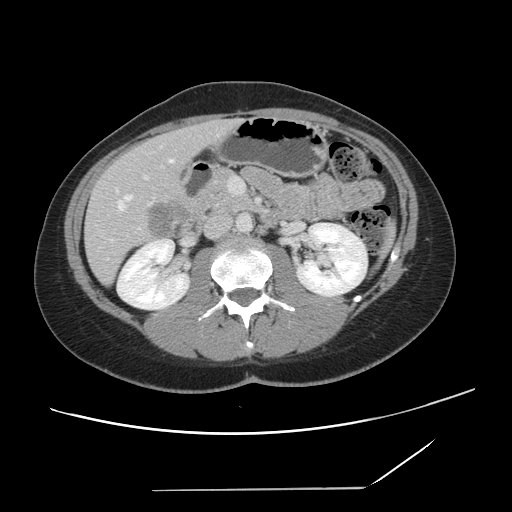
CT.

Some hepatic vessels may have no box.
The liver tumor appears at {"x1": 148, "y1": 200, "x2": 186, "y2": 235}. 7 hepatic vessel regions are located at {"x1": 116, "y1": 189, "x2": 117, "y2": 191}, {"x1": 118, "y1": 201, "x2": 123, "y2": 209}, {"x1": 125, "y1": 195, "x2": 131, "y2": 200}, {"x1": 110, "y1": 239, "x2": 113, "y2": 241}, {"x1": 144, "y1": 176, "x2": 147, "y2": 179}, {"x1": 169, "y1": 160, "x2": 173, "y2": 162}, {"x1": 149, "y1": 203, "x2": 150, "y2": 204}.